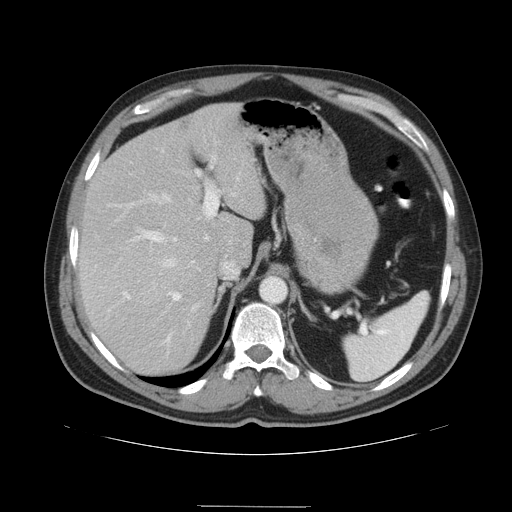
Abdomen; CT image
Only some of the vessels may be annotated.
Most prominent 15 of 19 hepatic vessel regions = (149, 195, 170, 203), (163, 259, 175, 266), (123, 292, 129, 298), (211, 157, 215, 167), (203, 183, 220, 218), (168, 292, 180, 301), (132, 229, 165, 242), (193, 305, 197, 310), (222, 261, 236, 277), (163, 334, 171, 349), (110, 204, 135, 215), (205, 236, 209, 240), (189, 262, 193, 266), (172, 237, 176, 241), (197, 171, 200, 176).